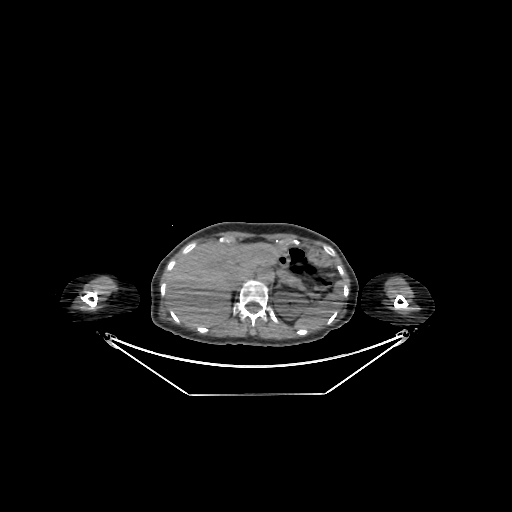 CT | Image size 512x512
Kidney — 274:291:310:319.
Liver — 162:241:282:328.